CT, Slice 46 of 588

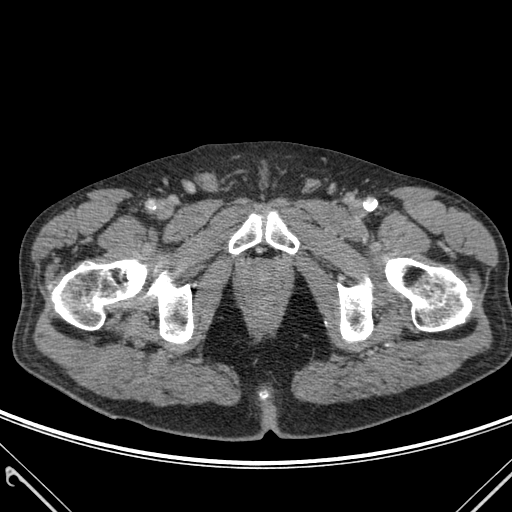 Bone: bounding box x1=148 y1=272 x2=193 y2=343, x1=385 y1=258 x2=471 y2=331, x1=337 y1=278 x2=372 y2=341, x1=229 y1=212 x2=299 y2=254, x1=52 y1=260 x2=146 y2=329.